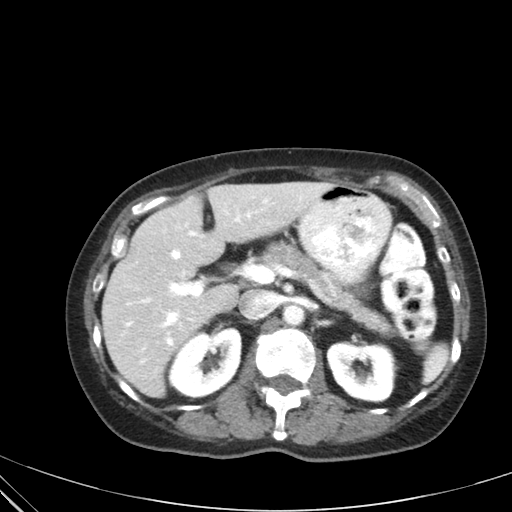
512x512; CT scan slice
pancreas: <box>258,240,394,336</box>